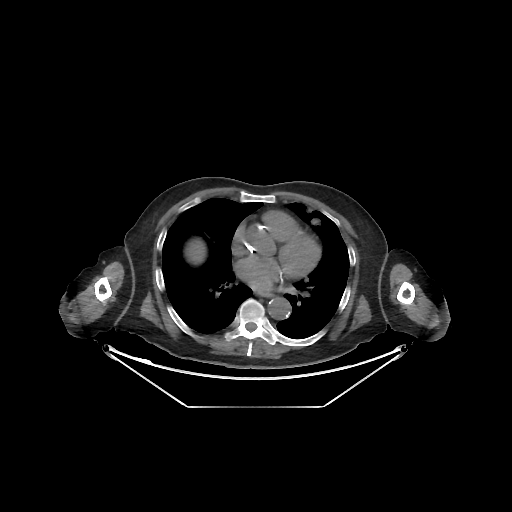
CT; 512x512; Liver
Lung at [276, 202, 349, 338], [162, 198, 263, 333].
Bone at [168, 307, 191, 333], [397, 282, 414, 304], [157, 232, 165, 249], [349, 254, 355, 264], [156, 270, 163, 289], [242, 192, 274, 202], [339, 289, 349, 309], [225, 299, 323, 355], [94, 277, 111, 301].
Liver at [191, 245, 203, 259].